Abdomen; Image size 512x512; Image width 330 mm; CT scan slice

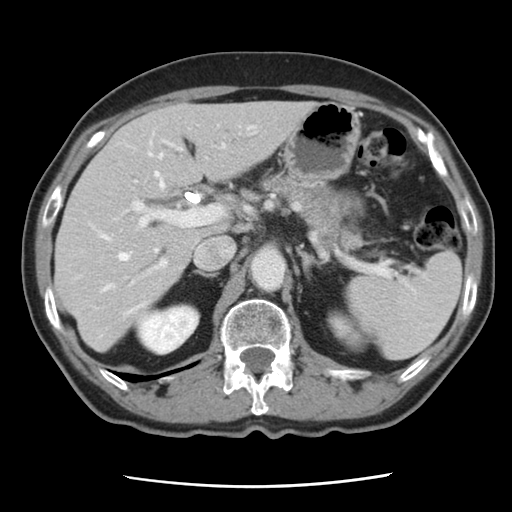 Annotated regions:
- pancreas: [261, 174, 363, 249]